Slice 36 of 58; CT slice 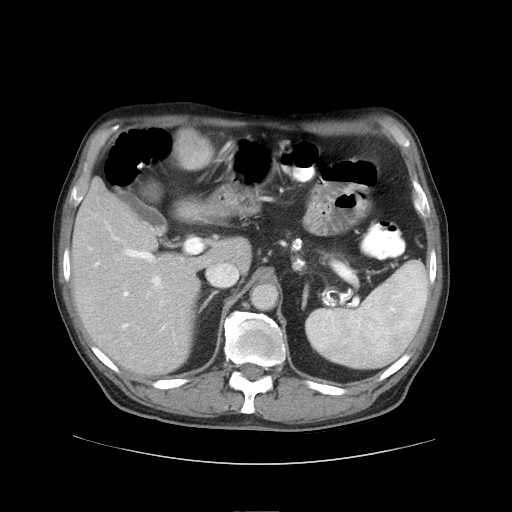

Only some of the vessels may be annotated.
Findings:
• liver tumor: [179, 131, 209, 167]
• hepatic vessel: [123, 248, 155, 262], [105, 221, 109, 230], [112, 235, 120, 239], [153, 277, 159, 284], [124, 292, 128, 295]